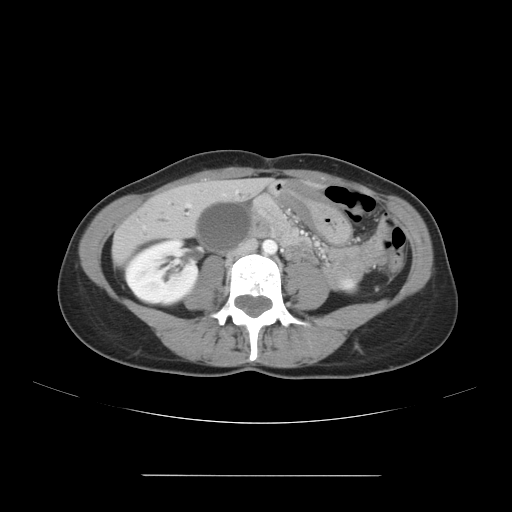

512x512 px; CT slice
Pancreas = 254, 195, 292, 239.